CT image, 512x512 px

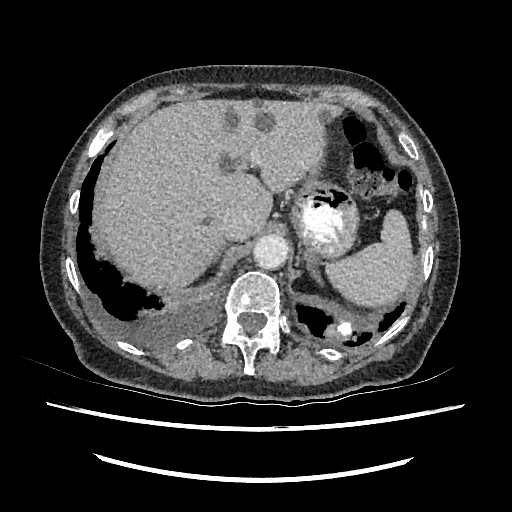 {"liver_lesion": ["(left=317, top=107, right=332, bottom=125)", "(left=225, top=105, right=239, bottom=130)", "(left=220, top=154, right=239, bottom=176)", "(left=254, top=112, right=275, bottom=131)", "(left=202, top=216, right=212, bottom=225)", "(left=253, top=101, right=263, bottom=107)"], "liver": ["(left=102, top=100, right=342, bottom=288)"]}